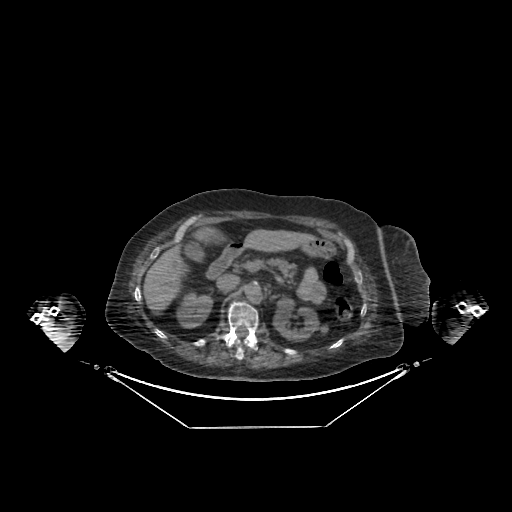

CT image
{
  "kidney": [
    "l=273, t=296, r=325, b=341",
    "l=176, t=292, r=212, b=328"
  ],
  "liver": [
    "l=142, t=238, r=190, b=315",
    "l=244, t=229, r=319, b=254",
    "l=186, t=225, r=236, b=264"
  ]
}